Slice index 117. CT. 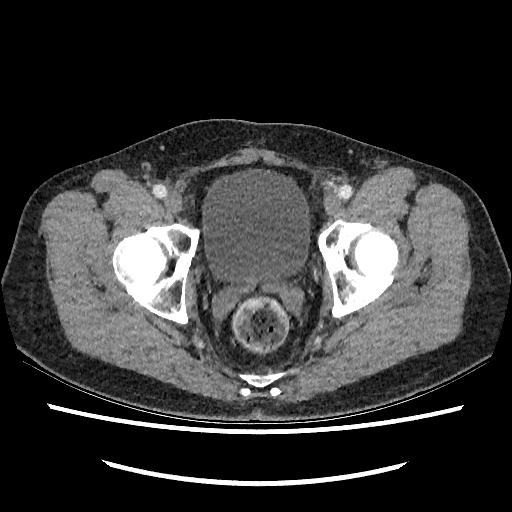

The urinary bladder is located at left=200, top=168, right=310, bottom=283.